FLAIR MR.
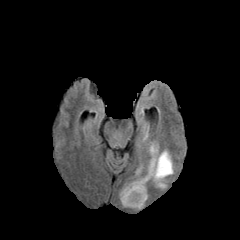
T1-weighted MR.
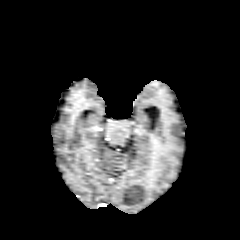
Post-contrast T1-weighted MR.
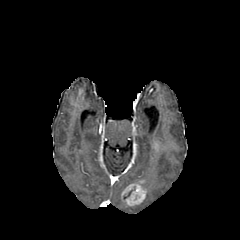
T2-weighted MRI.
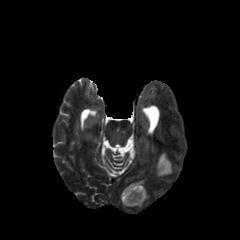
Edema: region(149, 151, 173, 180).
Enhancing tumor: region(120, 178, 146, 207); region(153, 141, 159, 150).